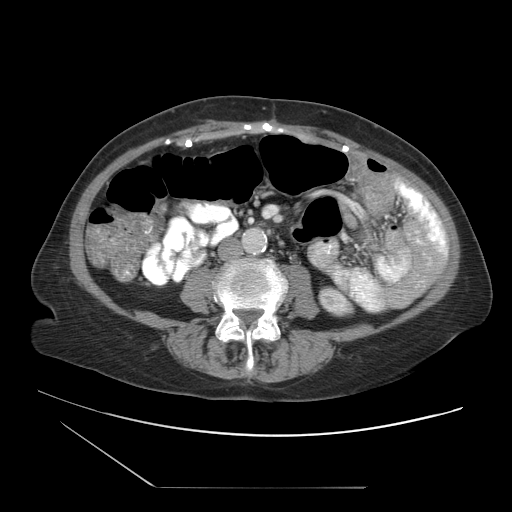
CT image. Annotated regions:
• colon tumor: {"x1": 158, "y1": 203, "x2": 166, "y2": 213}, {"x1": 141, "y1": 218, "x2": 151, "y2": 229}